FLAIR magnetic resonance.
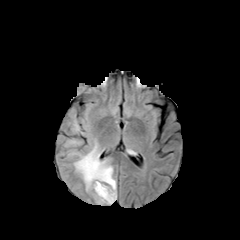
T1-weighted MR.
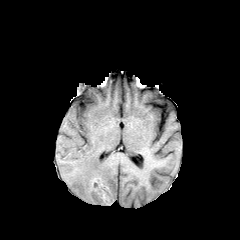
Post-contrast T1-weighted magnetic resonance.
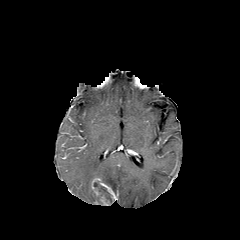
T2-weighted MRI.
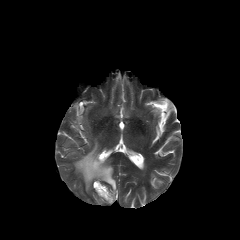
240x240 px.
Enhancing tumor at left=100, top=182, right=115, bottom=199.
Edema at left=63, top=138, right=116, bottom=204; left=72, top=120, right=82, bottom=134.
Non-enhancing tumor core at left=92, top=180, right=112, bottom=200.